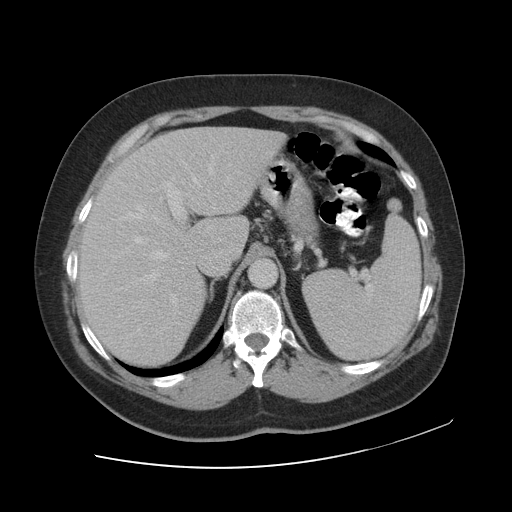
Abdomen; Computed tomography; Image size 512x512
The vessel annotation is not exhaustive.
Principal 15 of 16 hepatic vessel regions = {"x1": 174, "y1": 228, "x2": 184, "y2": 239}, {"x1": 154, "y1": 242, "x2": 172, "y2": 261}, {"x1": 134, "y1": 237, "x2": 141, "y2": 242}, {"x1": 209, "y1": 166, "x2": 212, "y2": 173}, {"x1": 152, "y1": 215, "x2": 158, "y2": 223}, {"x1": 177, "y1": 260, "x2": 178, "y2": 262}, {"x1": 198, "y1": 184, "x2": 200, "y2": 186}, {"x1": 168, "y1": 190, "x2": 184, "y2": 222}, {"x1": 166, "y1": 181, "x2": 170, "y2": 186}, {"x1": 211, "y1": 155, "x2": 216, "y2": 158}, {"x1": 135, "y1": 271, "x2": 158, "y2": 282}, {"x1": 120, "y1": 205, "x2": 146, "y2": 219}, {"x1": 171, "y1": 294, "x2": 176, "y2": 302}, {"x1": 165, "y1": 233, "x2": 167, "y2": 238}, {"x1": 193, "y1": 178, "x2": 197, "y2": 182}.